38x48 px; Slice 22/40; MRI slice; Medial temporal lobe 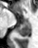
The posterior hippocampus is bounded by <box>17,22,31,36</box>. The anterior hippocampus is at <box>24,21,28,21</box>.